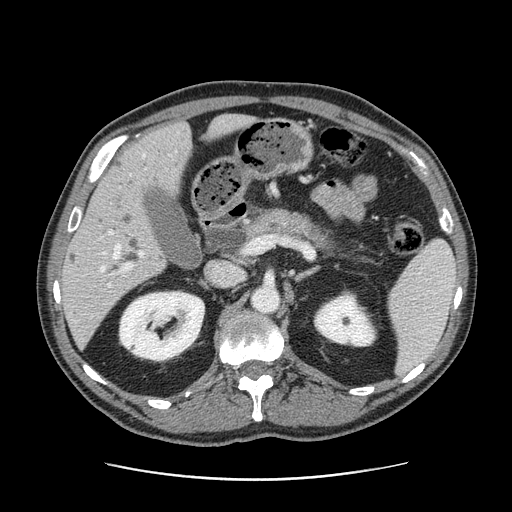
Abdomen | Computed tomography | 512x512
Pancreas: bounding box {"x1": 246, "y1": 209, "x2": 337, "y2": 254}.